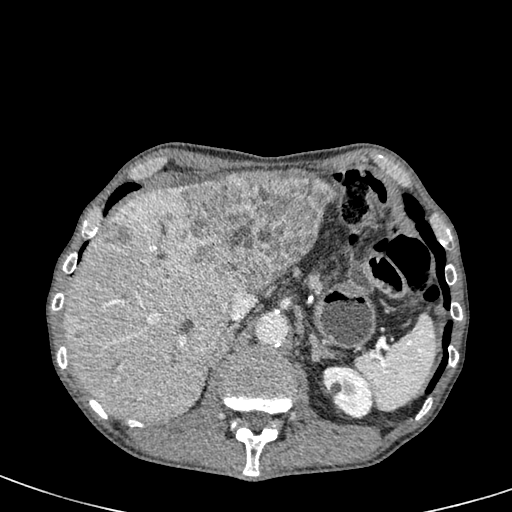

CT slice
Hepatic lesion — [184,173,334,291], [103,223,131,242].
Kidney — [324,367,372,419].
Liver — [260,282,272,293], [63,186,243,421], [275,252,307,278], [280,170,316,177].